Brain. Slice 89/155. Field of view 240x240 mm.
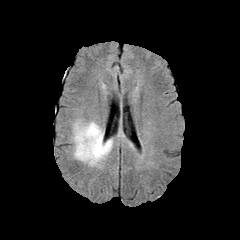
FLAIR magnetic resonance.
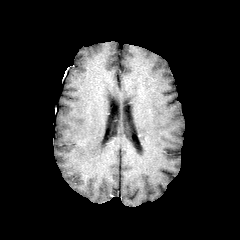
T1-weighted MR image.
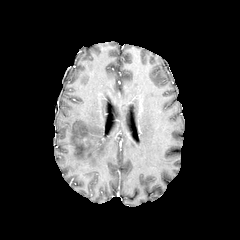
Post-contrast T1-weighted MR image.
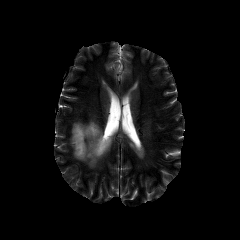
T2-weighted magnetic resonance.
Edema = {"x1": 69, "y1": 118, "x2": 113, "y2": 167}.